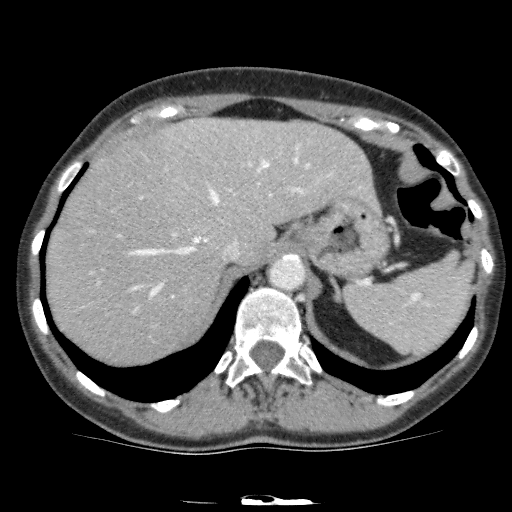
CT slice

The focal liver lesion is at [190,230,211,249]. The liver is located at [47,118,380,365].